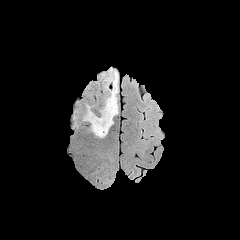
FLAIR MR.
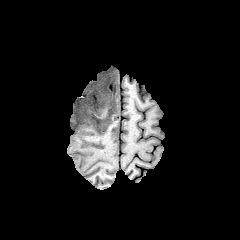
T1-weighted MR image.
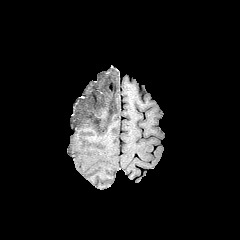
Post-contrast T1-weighted magnetic resonance of the same slice.
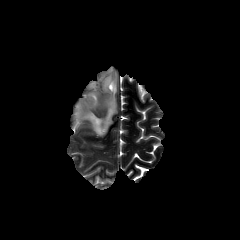
T2-weighted MRI.
The edema lies within box(84, 68, 118, 137).